Slice 8 of 37 | Magnetic resonance | 38x51 | Field of view 38 mm wide, 1.00 mm slice spacing
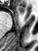

anterior_hippocampus:
  - left=18, top=6, right=24, bottom=13